FLAIR MRI.
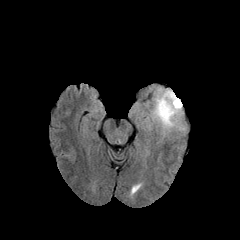
T1-weighted MR image.
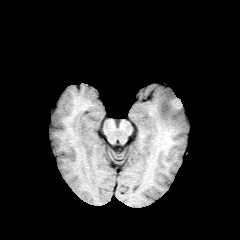
Post-contrast T1-weighted MR image.
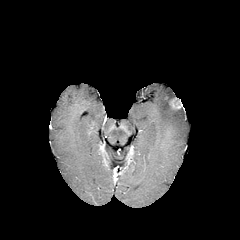
T2-weighted MRI.
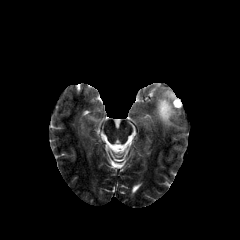
The enhancing tumor is bounded by region(169, 97, 182, 110). The edema is at region(131, 85, 187, 135).